Slice 24 of 53, Liver, CT image
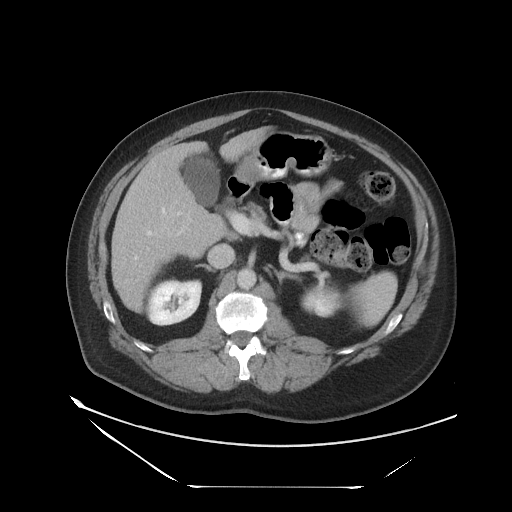

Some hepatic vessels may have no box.
The liver tumor is at x1=171 y1=213 x2=199 y2=240. 2 hepatic vessel regions appear at x1=168 y1=212 x2=179 y2=218, x1=162 y1=207 x2=165 y2=214.